Image width 240 mm
FLAIR MR.
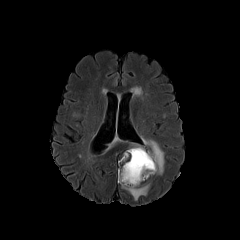
T1-weighted MR image.
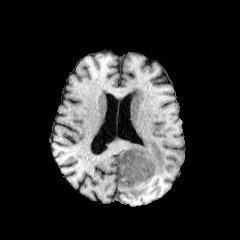
Post-contrast T1-weighted magnetic resonance.
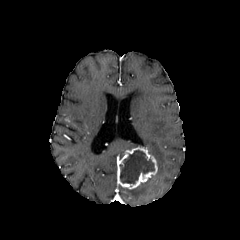
T2-weighted MRI.
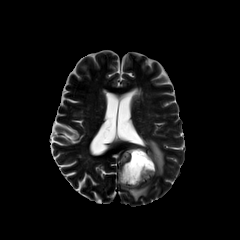
Non-enhancing tumor core at [x1=120, y1=149, x2=154, y2=183].
Edema at [x1=142, y1=139, x2=164, y2=174], [x1=124, y1=183, x2=151, y2=200].
Enhancing tumor at [x1=117, y1=144, x2=157, y2=189].